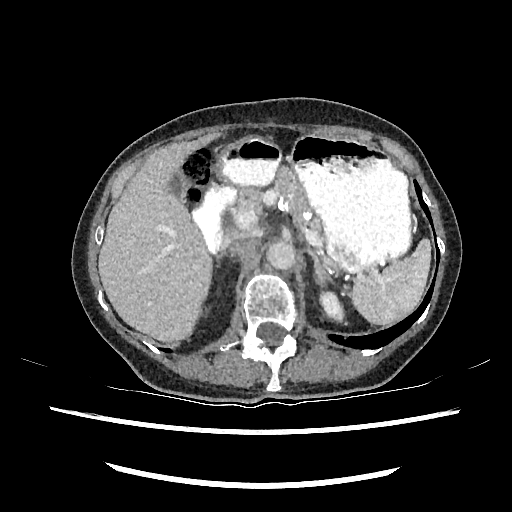
CT
<segmentation>
  <liver><box>99,133,215,340</box></liver>
  <kidney><box>322,294,340,315</box></kidney>
</segmentation>